Brain
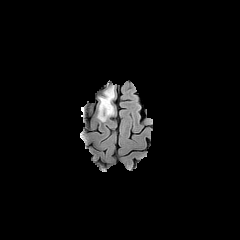
FLAIR MR.
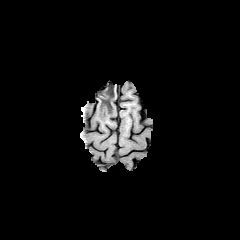
T1-weighted MRI of the same slice.
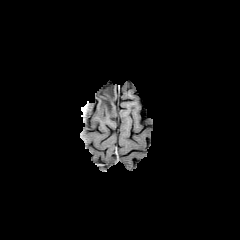
Post-contrast T1-weighted MR image.
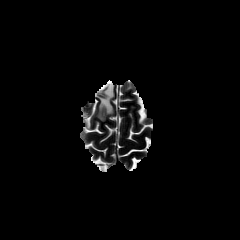
T2-weighted magnetic resonance of the same slice.
The non-enhancing tumor core is at region(98, 86, 113, 115). 2 edema regions are located at region(81, 101, 91, 116); region(96, 99, 109, 121).